Image size 512x512. Abdomen. Slice 41 of 45. CT slice. 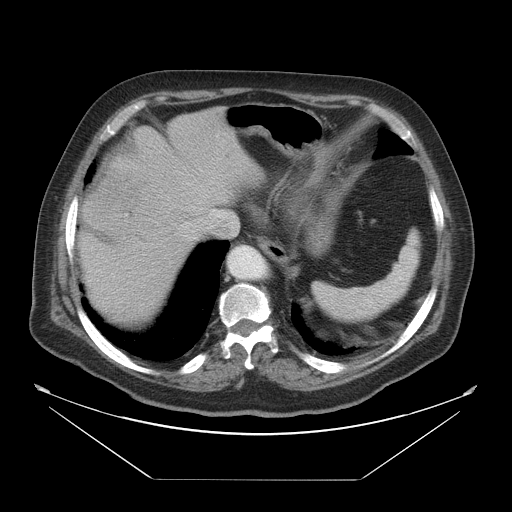 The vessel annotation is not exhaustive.
{
  "hepatic_vessel": [
    "box=[197, 232, 202, 237]",
    "box=[204, 210, 235, 235]"
  ],
  "liver_tumor": [
    "box=[123, 230, 151, 249]",
    "box=[94, 166, 151, 214]"
  ]
}